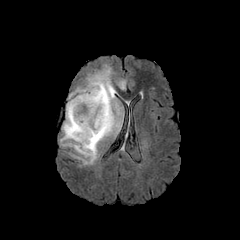
FLAIR MRI.
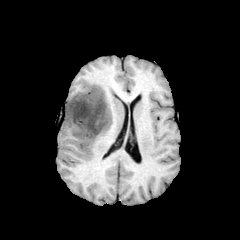
T1-weighted MR image.
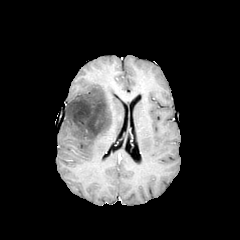
Post-contrast T1-weighted MR.
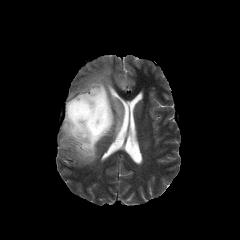
Same slice, T2-weighted MR image.
{
  "edema": [
    "(60, 68, 123, 163)"
  ],
  "non-enhancing_tumor_core": [
    "(68, 88, 110, 139)"
  ]
}